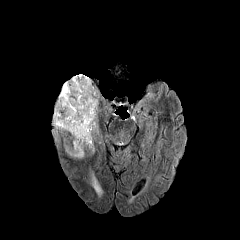
FLAIR MR image.
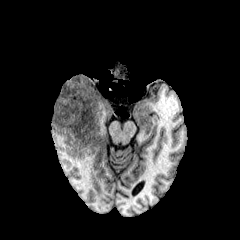
Same slice, T1-weighted MRI.
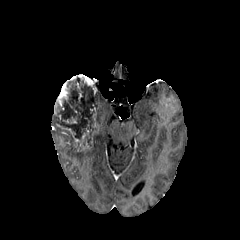
Post-contrast T1-weighted MR image.
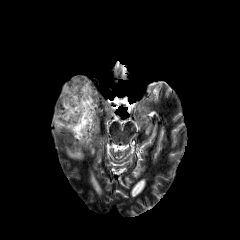
T2-weighted magnetic resonance of the same slice.
Image size 240x240 | Brain
3 enhancing tumor regions are located at <bbox>76, 74, 91, 86</bbox>, <bbox>61, 128, 91, 151</bbox>, <bbox>56, 81, 69, 106</bbox>. 2 edema regions are located at <bbox>90, 174, 102, 194</bbox>, <bbox>65, 146, 84, 158</bbox>. The non-enhancing tumor core lies within <bbox>52, 76, 99, 152</bbox>.